CT scan slice 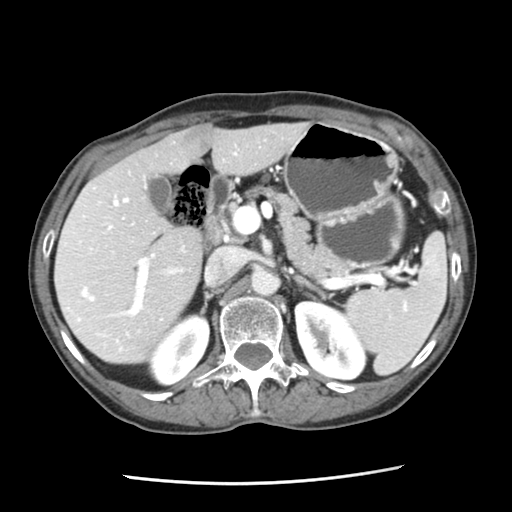 <segmentation>
  <pancreas>207 183 342 280</pancreas>
</segmentation>